Computed tomography, Lower abdomen
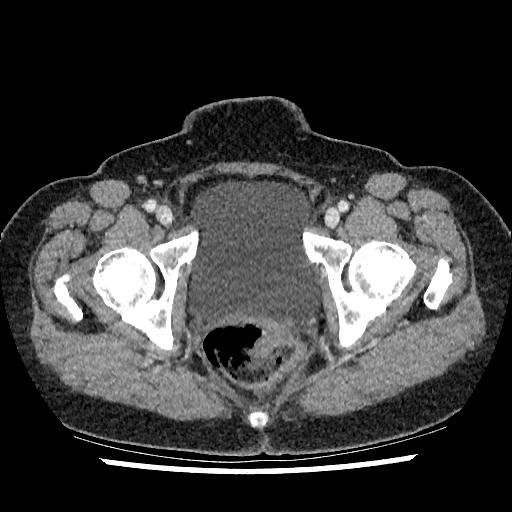
{
  "urinary_bladder": [
    "(189, 181, 323, 326)"
  ]
}